Field of view 405 mm wide, 2.50 mm slice spacing; CT slice; Slice 36 of 97 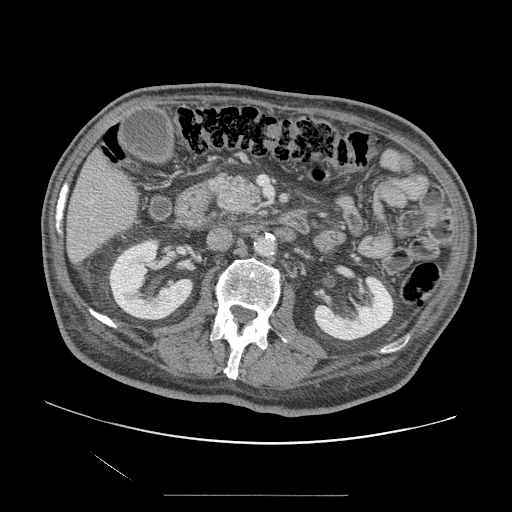
pancreas:
  - [215, 174, 265, 217]